CT slice, Field of view 381 mm wide, 1.50 mm slice spacing

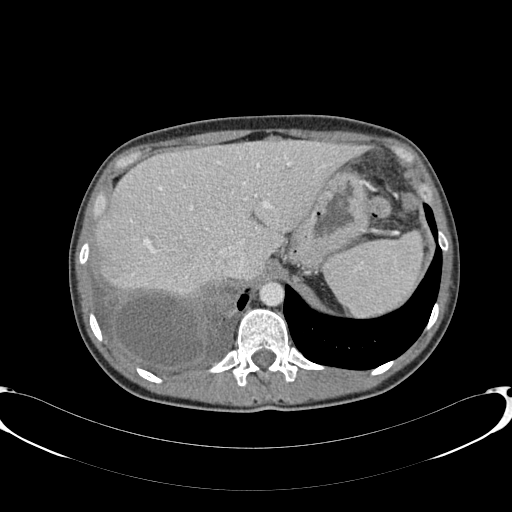 The liver lies within box=[95, 140, 371, 294].